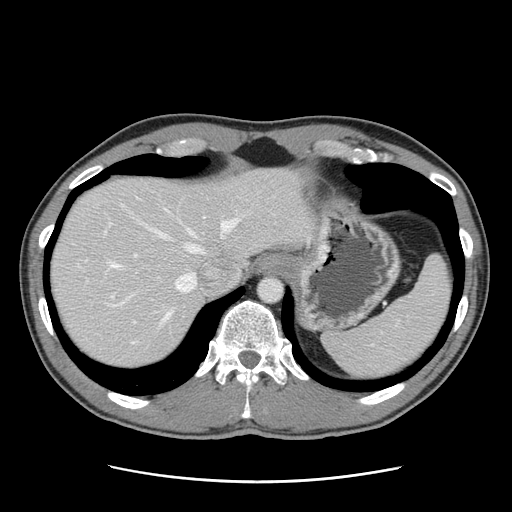

CT | Liver
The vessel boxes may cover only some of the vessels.
The principal 15 hepatic vessel regions (of 18) appear at 186 244 203 252, 108 295 131 305, 108 262 119 267, 152 229 167 237, 137 197 139 199, 187 229 194 235, 163 311 170 319, 120 203 123 207, 175 272 195 291, 179 221 181 223, 111 294 113 298, 166 210 169 212, 109 223 111 225, 220 218 237 236, 103 230 106 234.